512x512 px. CT. Lung.
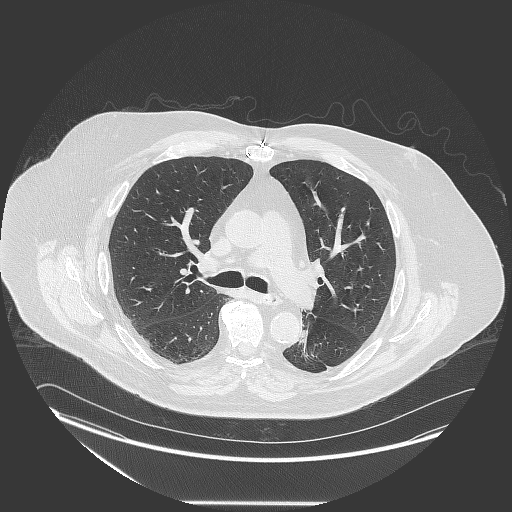 The lung tumor is located at (x1=297, y1=307, x2=320, y2=362).